CT scan slice; Abdomen

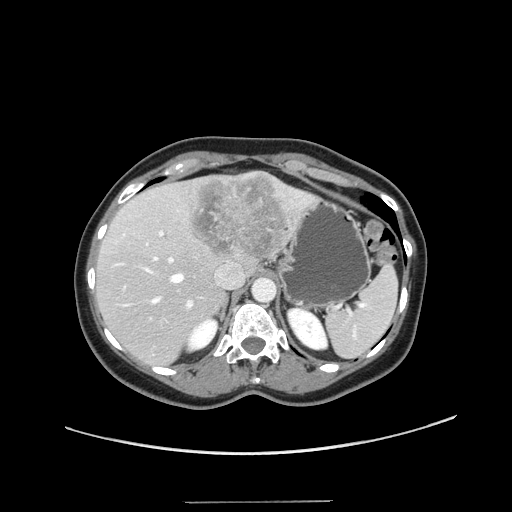 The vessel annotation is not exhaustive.
Hepatic vessel = rect(186, 300, 192, 307); rect(172, 274, 182, 281); rect(154, 257, 157, 259); rect(125, 304, 129, 305); rect(159, 231, 162, 235); rect(169, 258, 172, 261); rect(150, 297, 159, 302); rect(215, 261, 243, 288); rect(145, 268, 151, 271).
Liver tumor = rect(187, 173, 292, 260).